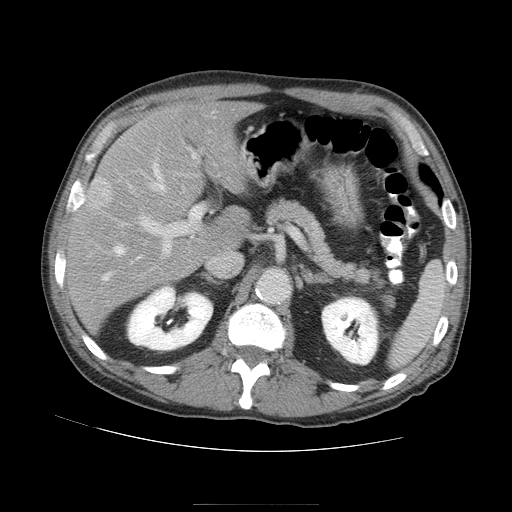 CT image; Abdomen

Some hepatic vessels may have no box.
The liver tumor appears at (86, 177, 114, 210). 9 hepatic vessel regions are located at (140, 205, 204, 257), (103, 273, 110, 280), (115, 246, 123, 254), (128, 183, 131, 187), (190, 150, 196, 159), (150, 163, 164, 194), (137, 257, 140, 258), (187, 148, 189, 149), (121, 223, 124, 224).